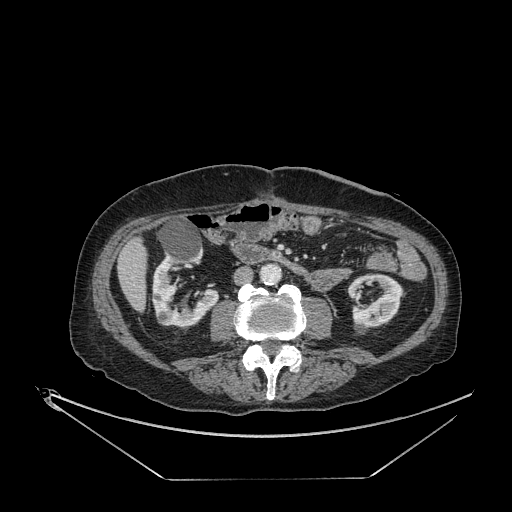 CT; Abdomen

The liver appears at region(118, 237, 146, 310). 3 kidney regions are located at region(153, 254, 218, 326); region(348, 274, 402, 327); region(193, 251, 202, 262).